Slice 78 of 155.
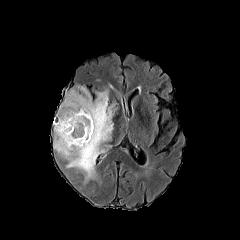
FLAIR MR image.
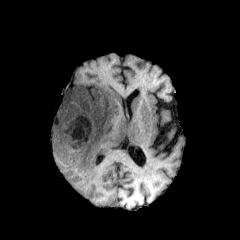
T1-weighted MR.
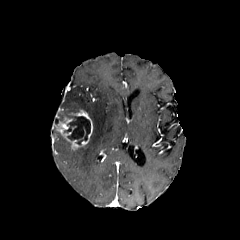
Post-contrast T1-weighted MR.
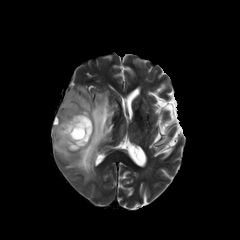
T2-weighted magnetic resonance.
{"enhancing_tumor": [{"x1": 53, "y1": 109, "x2": 93, "y2": 150}], "edema": [{"x1": 52, "y1": 85, "x2": 116, "y2": 183}], "non-enhancing_tumor_core": [{"x1": 66, "y1": 116, "x2": 90, "y2": 141}]}